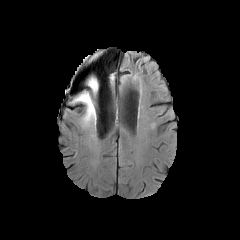
FLAIR MRI.
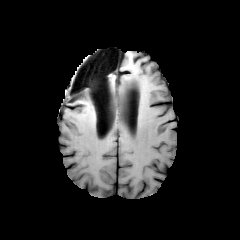
Same slice, T1-weighted MR.
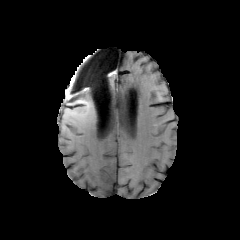
Same slice, post-contrast T1-weighted magnetic resonance.
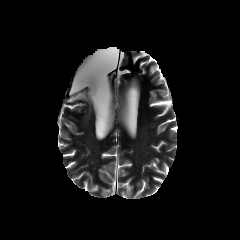
T2-weighted magnetic resonance of the same slice.
Brain
Non-enhancing tumor core: x1=65, y1=86, x2=75, y2=101; x1=74, y1=92, x2=98, y2=113.
Edema: x1=74, y1=76, x2=99, y2=99; x1=83, y1=96, x2=101, y2=128.